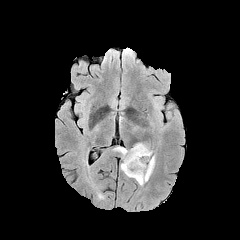
FLAIR MR.
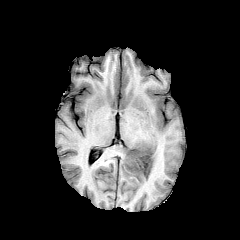
Same slice, T1-weighted magnetic resonance.
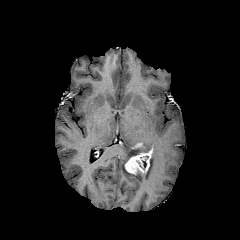
Post-contrast T1-weighted MRI.
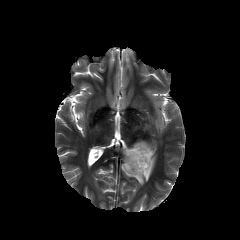
T2-weighted MR.
Brain
Segmented structures:
• non-enhancing tumor core: box=[132, 146, 150, 156]; box=[136, 155, 148, 170]
• enhancing tumor: box=[125, 148, 152, 173]
• edema: box=[112, 146, 155, 185]; box=[133, 142, 151, 149]